Liver | CT | Slice 494 of 696 | 512x512 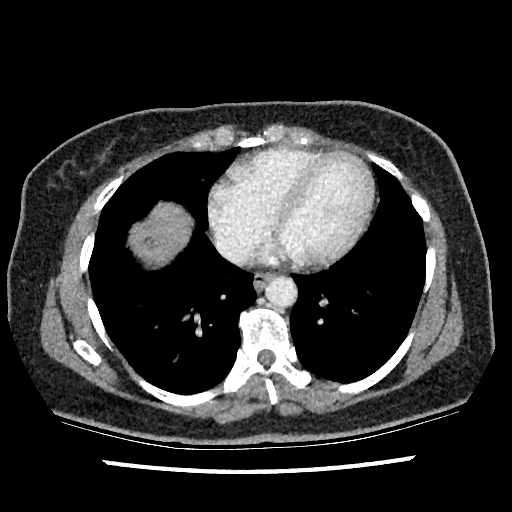

Focal liver lesion — 144:237:154:248.
Liver — 130:203:190:263.